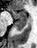
MRI. <segmentation>
  <posterior_hippocampus>[14, 20, 25, 30]</posterior_hippocampus>
  <anterior_hippocampus>[9, 10, 27, 19]</anterior_hippocampus>
</segmentation>